Slice 492/565, CT slice, Image size 512x512

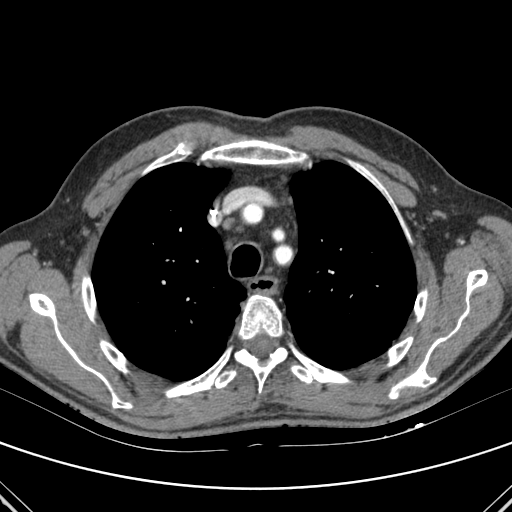 Annotated regions:
* lung: <box>92,163,246,381</box>, <box>284,161,416,369</box>
* bone: <box>290,345,349,383</box>, <box>201,140,305,164</box>, <box>143,143,190,173</box>, <box>81,276,95,321</box>, <box>414,290,427,321</box>, <box>29,293,132,408</box>, <box>165,348,236,397</box>, <box>348,160,408,237</box>, <box>388,269,487,398</box>, <box>238,295,282,339</box>, <box>100,340,128,372</box>, <box>387,336,413,366</box>, <box>235,347,287,392</box>